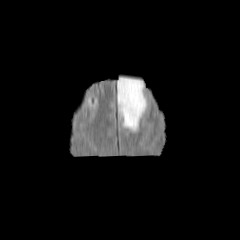
FLAIR MR image.
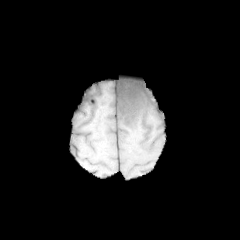
T1-weighted MRI.
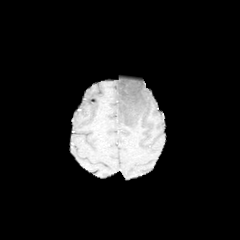
Post-contrast T1-weighted MR of the same slice.
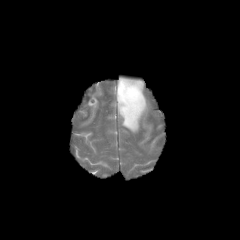
Same slice, T2-weighted MR image.
Image size 240x240
Annotated regions:
• edema: box=[117, 77, 147, 131]